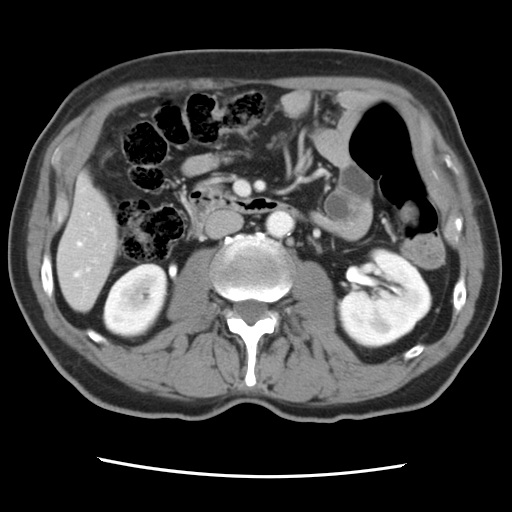 Liver; CT slice
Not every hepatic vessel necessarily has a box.
Hepatic vessel at x1=91 y1=228 x2=94 y2=230, x1=78 y1=242 x2=82 y2=245, x1=87 y1=268 x2=89 y2=270, x1=75 y1=272 x2=80 y2=276.